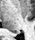 Hippocampus. MR image.
posterior hippocampus: left=11, top=31, right=16, bottom=32